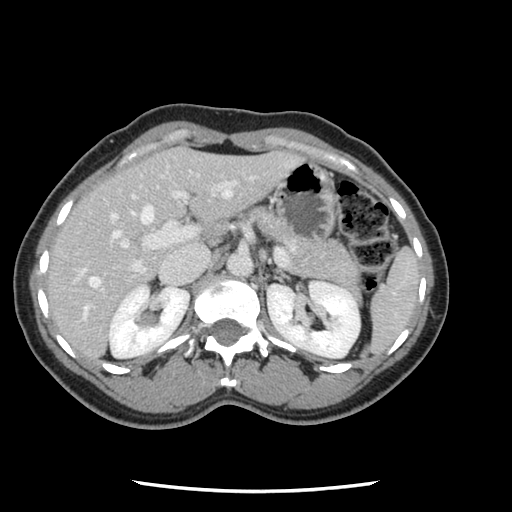 Computed tomography, Abdomen
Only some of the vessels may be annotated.
hepatic vessel: box(111, 213, 115, 218); box(144, 222, 172, 247); box(121, 238, 127, 246); box(250, 177, 252, 178); box(83, 306, 87, 316); box(112, 231, 120, 236); box(135, 206, 152, 222); box(173, 192, 181, 195); box(80, 270, 83, 273); box(219, 181, 234, 196); box(174, 228, 194, 241); box(132, 261, 143, 270); box(131, 212, 134, 213); box(89, 277, 99, 286)